512x512 px | Image width 387 mm | CT slice | Abdomen

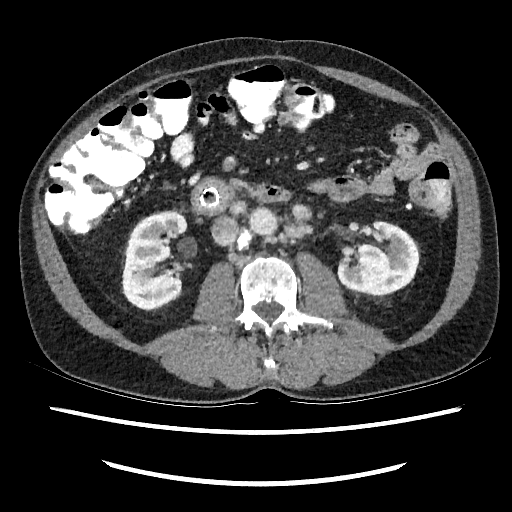 Annotated regions:
* kidney: 123, 213, 186, 308; 338, 222, 418, 295